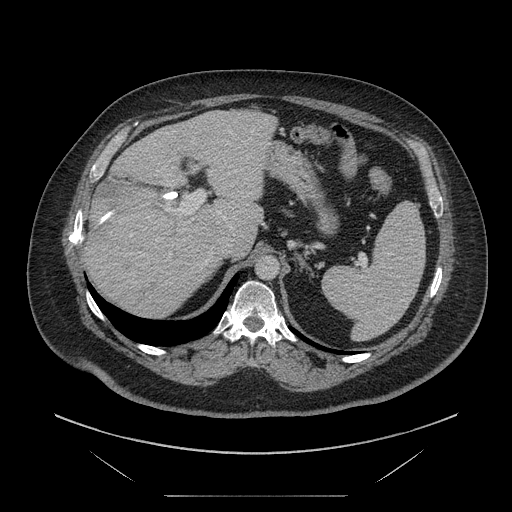 Image size 512x512, CT scan slice
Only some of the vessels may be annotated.
Hepatic vessel at <bbox>164, 190, 205, 220</bbox>, <bbox>207, 158, 220, 167</bbox>.
Liver tumor at <bbox>96, 176, 168, 220</bbox>.